Slice 78 of 155. Image size 240x240. Head.
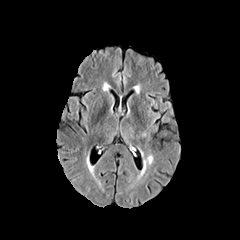
FLAIR MRI.
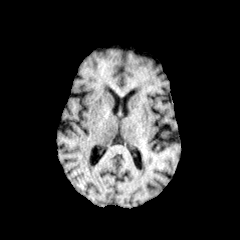
T1-weighted MRI of the same slice.
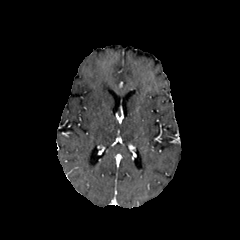
Post-contrast T1-weighted MRI.
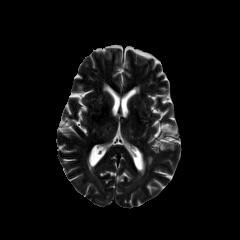
T2-weighted MR.
edema:
  - 144:155:153:167